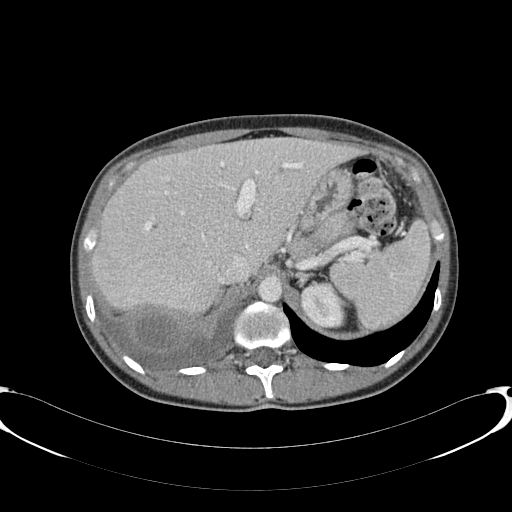
CT image | 512x512 px | Abdomen
The kidney appears at 302,285,341,326. The liver lies within 92,138,366,319.